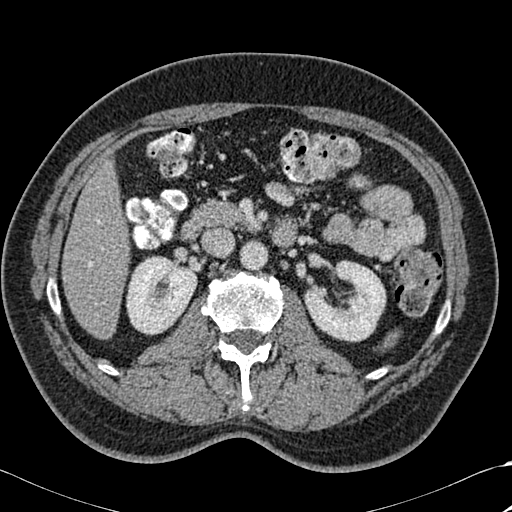 Liver; Computed tomography

5 bone regions appear at (x1=202, y1=273, x2=282, y2=410), (x1=368, y1=371, x2=380, y2=378), (x1=101, y1=365, x2=117, y2=374), (x1=436, y1=319, x2=447, y2=333), (x1=47, y1=280, x2=59, y2=313). 2 kidney regions are located at (x1=127, y1=257, x2=196, y2=333), (x1=305, y1=261, x2=385, y2=340). The liver appears at (x1=62, y1=171, x2=128, y2=336).